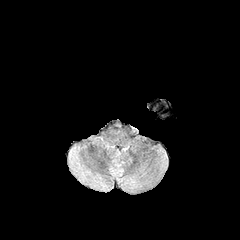
FLAIR MRI.
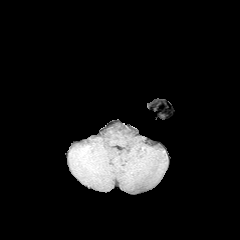
T1-weighted MR.
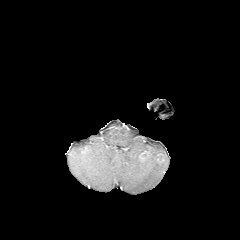
Post-contrast T1-weighted MRI.
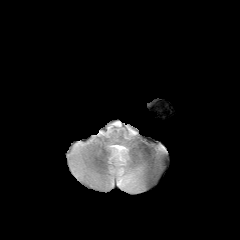
Same slice, T2-weighted MRI.
Head
<segmentation>
  <edema><box>109,145,138,187</box></edema>
</segmentation>